Slice 46 of 155. 240x240 px.
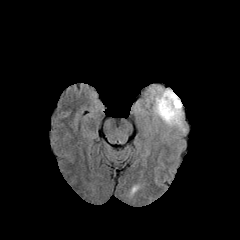
FLAIR MR.
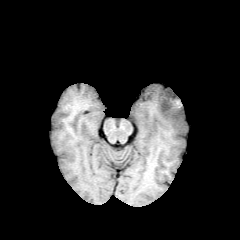
T1-weighted magnetic resonance.
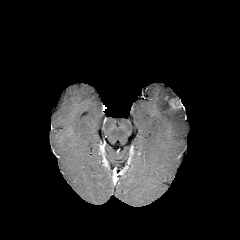
Same slice, post-contrast T1-weighted MR image.
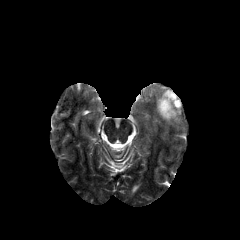
T2-weighted magnetic resonance.
enhancing_tumor:
  - x1=170 y1=99 x2=181 y2=110
edema:
  - x1=134 y1=84 x2=187 y2=140